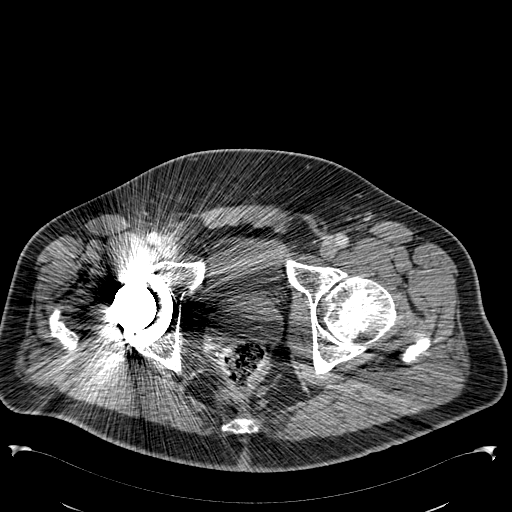

Image size 512x512. Pelvis. CT slice.
* urinary bladder: <bbox>200, 234, 289, 292</bbox>